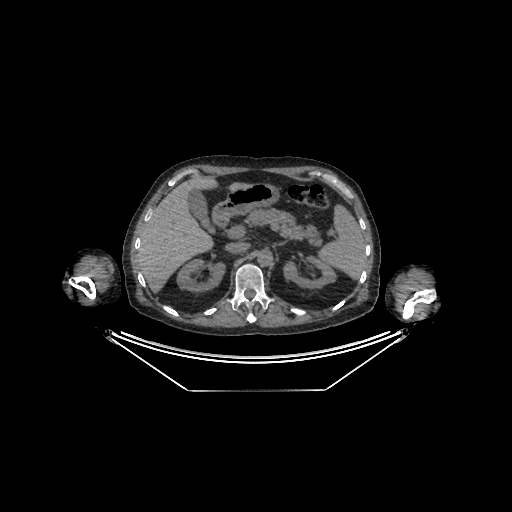
Image size 512x512. Liver. CT scan slice.

Liver: bounding box region(136, 176, 216, 292); region(230, 183, 251, 191).
Kidney: bounding box region(283, 255, 336, 288); region(176, 259, 225, 292).